Slice 98 of 155 | Head
FLAIR magnetic resonance.
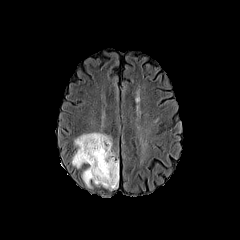
T1-weighted MRI.
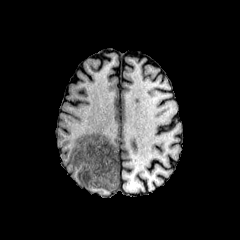
Post-contrast T1-weighted MRI.
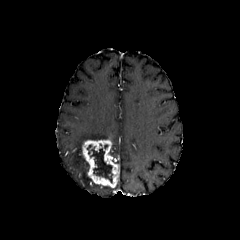
T2-weighted MR image.
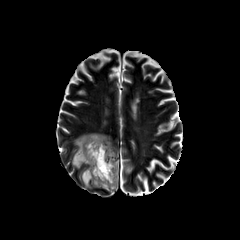
Non-enhancing tumor core = left=88, top=143, right=113, bottom=183.
Edema = left=103, top=181, right=119, bottom=190; left=72, top=133, right=109, bottom=168; left=82, top=169, right=91, bottom=188.
Enhancing tumor = left=81, top=139, right=119, bottom=187.